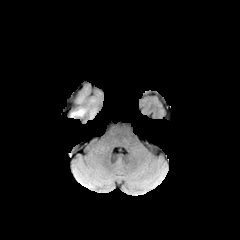
FLAIR MR.
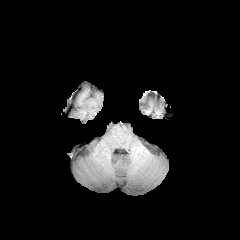
T1-weighted MR image.
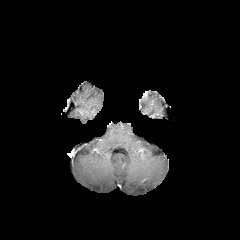
Post-contrast T1-weighted MR.
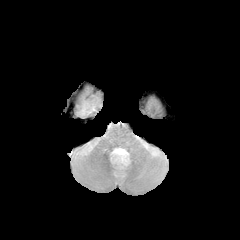
Same slice, T2-weighted MRI.
Brain, Image size 240x240
Edema: (left=76, top=107, right=86, bottom=116).